FLAIR magnetic resonance.
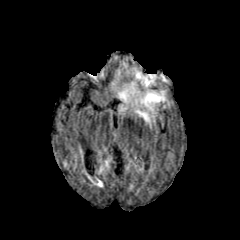
T1-weighted MR.
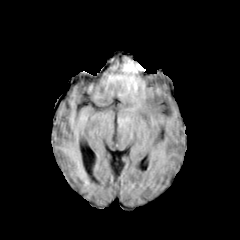
Post-contrast T1-weighted MR image.
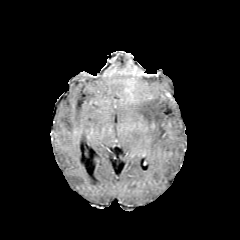
T2-weighted magnetic resonance.
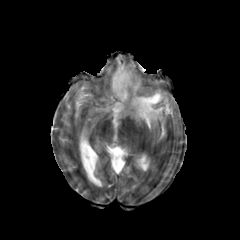
240x240 px; Brain
Edema: bounding box bbox=[118, 82, 139, 102]; bbox=[132, 91, 165, 125].